240x240 px; Slice 54 of 155
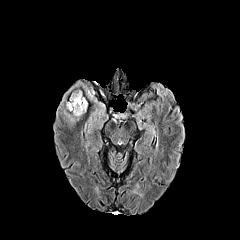
FLAIR magnetic resonance.
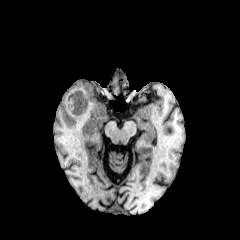
T1-weighted MRI.
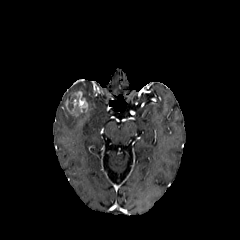
Same slice, post-contrast T1-weighted magnetic resonance.
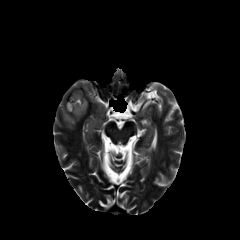
T2-weighted magnetic resonance.
{
  "enhancing_tumor": [
    "box(65, 91, 88, 115)"
  ],
  "edema": [
    "box(64, 111, 84, 124)"
  ]
}